CT scan slice. Image size 512x512. 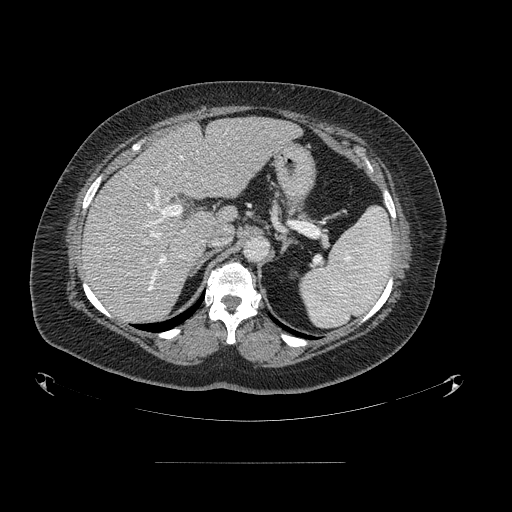

Findings:
* pancreas: box(283, 201, 310, 221)